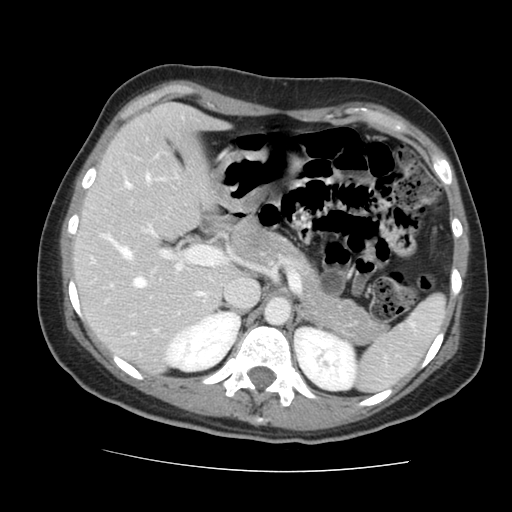 Computed tomography
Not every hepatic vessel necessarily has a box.
Findings:
- hepatic vessel: bbox=[176, 265, 181, 270]; bbox=[154, 330, 156, 331]; bbox=[102, 235, 130, 258]; bbox=[134, 278, 144, 287]; bbox=[110, 285, 111, 286]